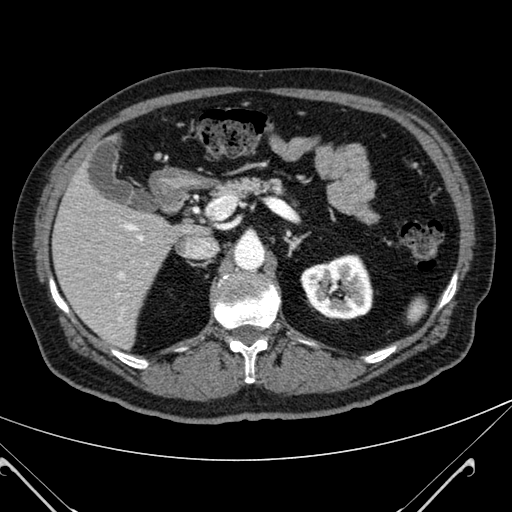 Image size 512x512, CT image
{"liver": ["rect(49, 174, 206, 350)"], "kidney": ["rect(302, 256, 371, 317)"]}